Slice 57/155. Brain.
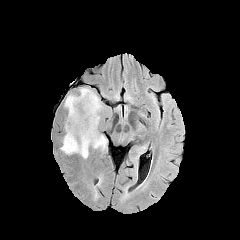
FLAIR MR.
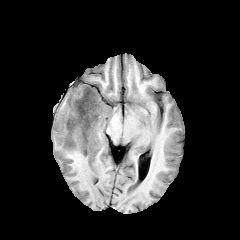
T1-weighted MR.
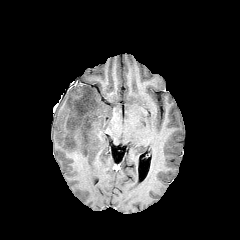
Post-contrast T1-weighted MR image.
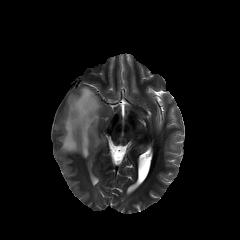
T2-weighted magnetic resonance.
edema: box=[60, 86, 107, 158] | non-enhancing tumor core: box=[76, 89, 93, 137]; box=[67, 119, 74, 127]